Brain | Image size 240x240 | Slice 42 of 155
FLAIR magnetic resonance.
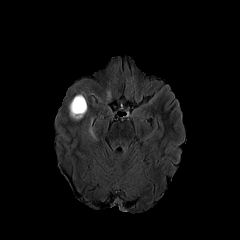
T1-weighted MR.
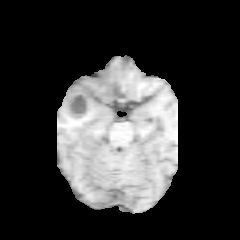
Post-contrast T1-weighted MR.
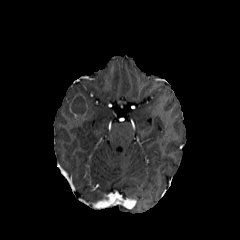
T2-weighted MR image.
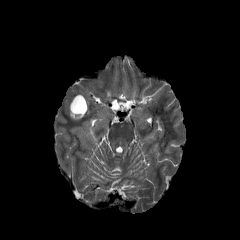
{"non-enhancing_tumor_core": ["bbox=[71, 96, 85, 114]"], "edema": ["bbox=[88, 117, 95, 139]"]}